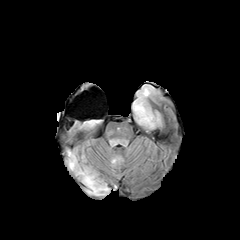
FLAIR MR.
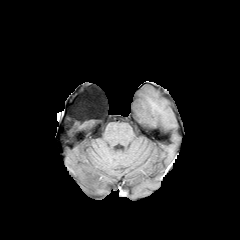
T1-weighted MR of the same slice.
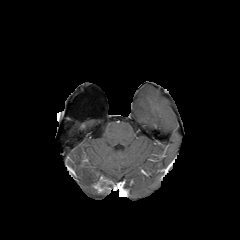
Same slice, post-contrast T1-weighted MR image.
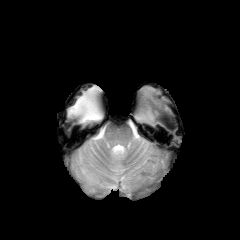
T2-weighted MR image.
Head
{
  "non-enhancing_tumor_core": [
    "x1=92, y1=176, x2=121, y2=192"
  ],
  "edema": [
    "x1=83, y1=120, x2=100, y2=126",
    "x1=137, y1=105, x2=154, y2=121",
    "x1=67, y1=149, x2=107, y2=194"
  ]
}